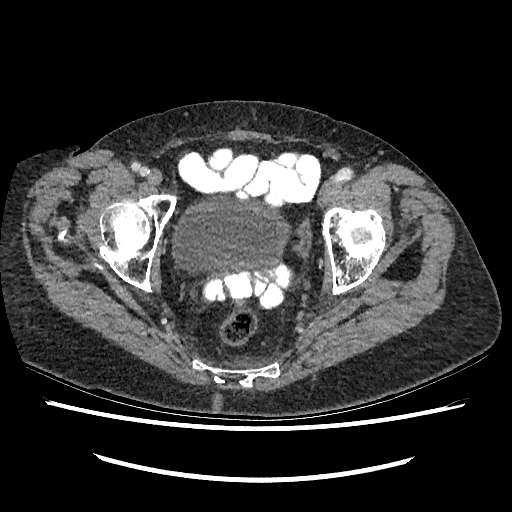

Image size 512x512 | Pelvis | CT
urinary bladder: [173,193,291,273]